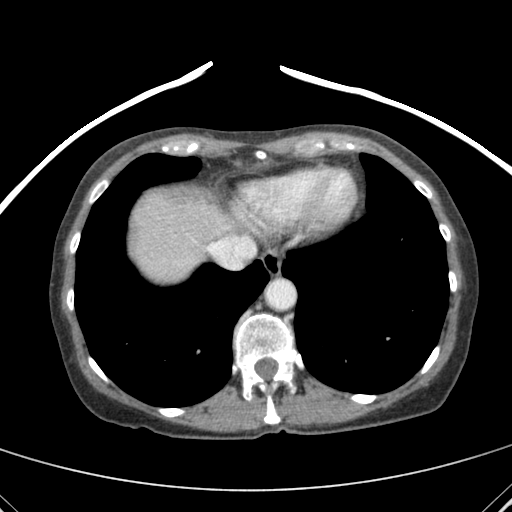
CT. 512x512 px. The liver is at box(132, 193, 242, 279).